FLAIR MR.
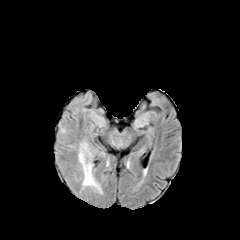
T1-weighted MR.
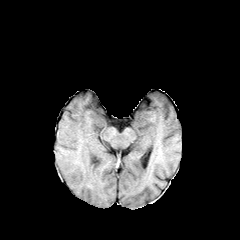
Post-contrast T1-weighted MR image.
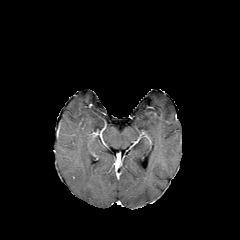
T2-weighted magnetic resonance.
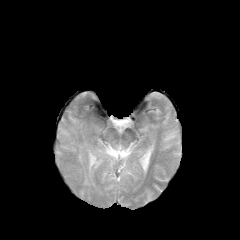
240x240
The edema is bounded by bbox(78, 143, 101, 193).